Field of view 388 mm wide, 0.70 mm slice spacing. Liver. Slice 423/733. CT image. 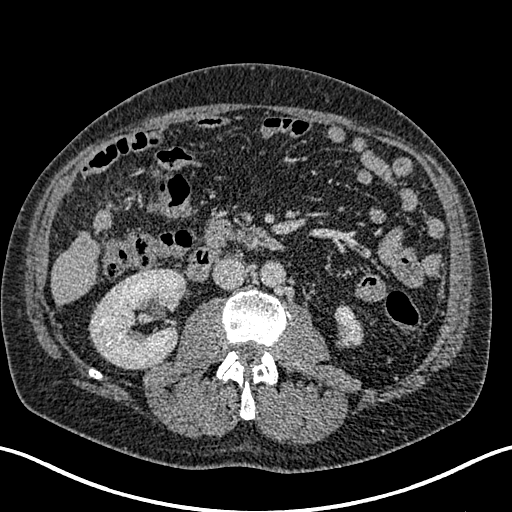
2 liver regions appear at bbox(93, 205, 113, 230); bbox(52, 231, 98, 306). 2 kidney regions are bounded by bbox(90, 269, 184, 368); bbox(336, 307, 360, 344). The liver lesion is at bbox(95, 224, 106, 233).